512x512 | CT slice | Slice index 142
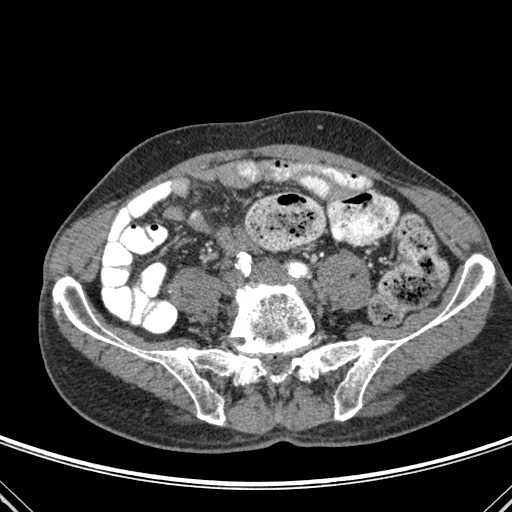
Bone: bounding box [53, 254, 494, 425].